Computed tomography; Field of view 389x389 mm
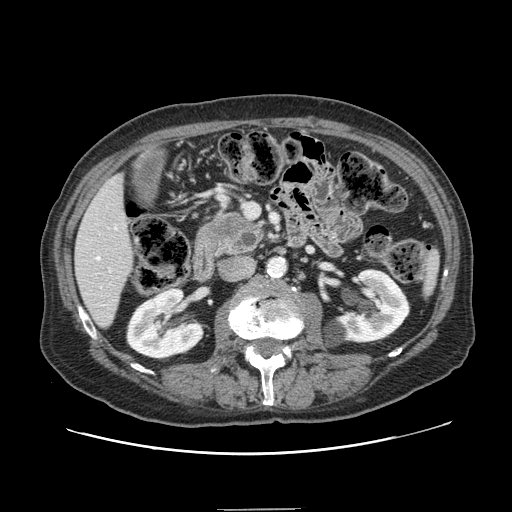 {
  "pancreas": [
    "left=209, top=208, right=264, bottom=256"
  ],
  "pancreatic_tumor": [
    "left=212, top=214, right=244, bottom=240"
  ]
}